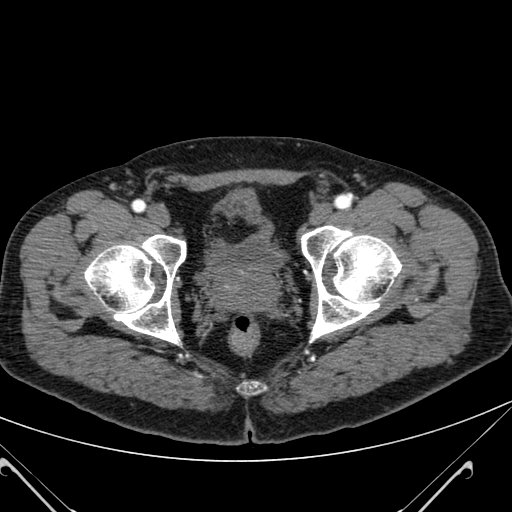
Pelvis | CT slice
The urinary bladder is at bbox=[207, 190, 279, 269].